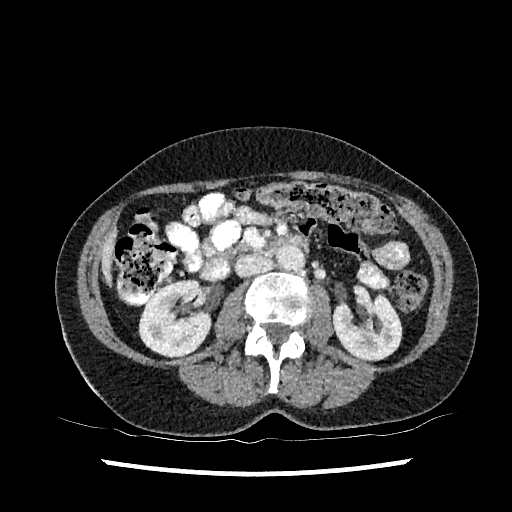

CT | 512x512 px
Liver at (left=101, top=230, right=116, bottom=281).
Kidney at (left=140, top=281, right=210, bottom=356), (left=333, top=296, right=401, bottom=359).